Computed tomography. Field of view 366 mm wide, 1.50 mm slice spacing. Liver. 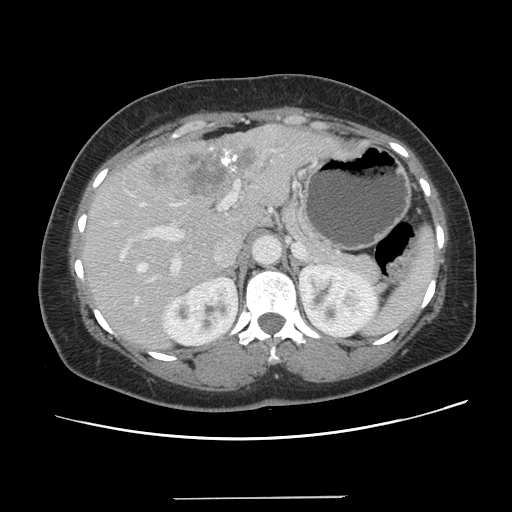

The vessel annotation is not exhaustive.
liver_tumor:
  - x1=143, y1=146, x2=262, y2=196
hepatic_vessel:
  - x1=234, y1=180, x2=239, y2=190
  - x1=218, y1=193, x2=237, y2=210
  - x1=172, y1=203, x2=180, y2=205
  - x1=145, y1=227, x2=181, y2=239
  - x1=150, y1=277, x2=155, y2=280
  - x1=128, y1=239, x2=131, y2=244
  - x1=135, y1=297, x2=138, y2=302
  - x1=138, y1=263, x2=146, y2=271
  - x1=120, y1=249, x2=126, y2=260
  - x1=171, y1=258, x2=180, y2=273
  - x1=140, y1=202, x2=144, y2=206
  - x1=130, y1=194, x2=132, y2=195